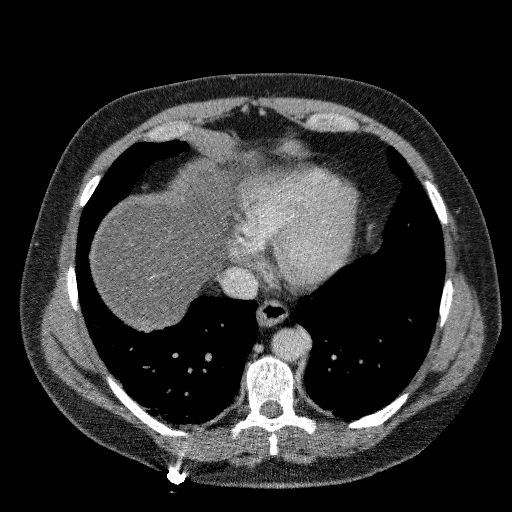

Computed tomography. 512x512 px.

The liver is located at bbox=[91, 165, 230, 329].